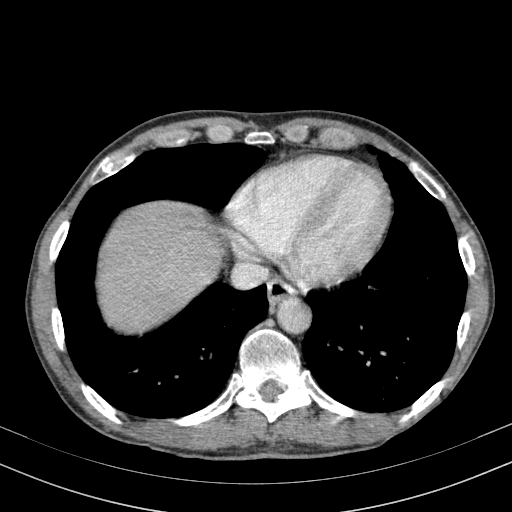

CT slice. 512x512.

<segmentation>
  <liver>rect(97, 202, 226, 331)</liver>
</segmentation>